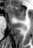

Hippocampus, MR image

{
  "anterior_hippocampus": [
    "x1=6, y1=4, x2=25, y2=19"
  ]
}